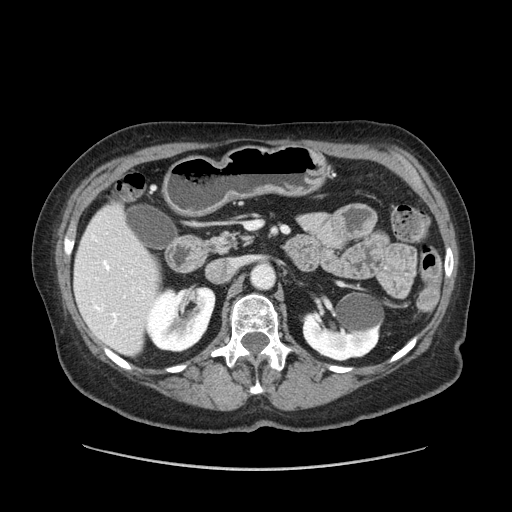

Abdomen | CT image
<segmentation>
  <pancreas>box=[213, 232, 252, 253]</pancreas>
</segmentation>